Abdomen | CT

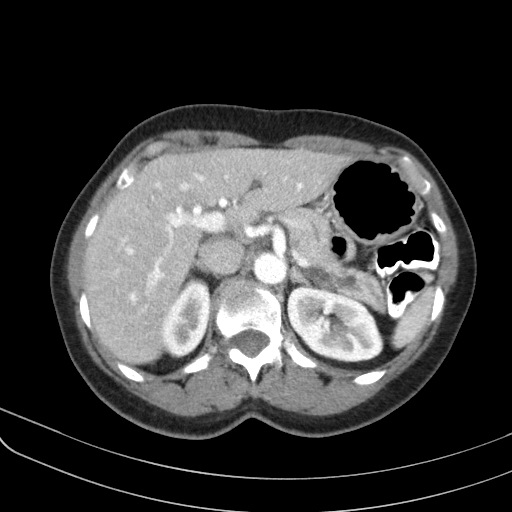

The pancreas appears at <bbox>278, 207, 386, 312</bbox>. The pancreatic tumor lies within <bbox>304, 267, 355, 290</bbox>.